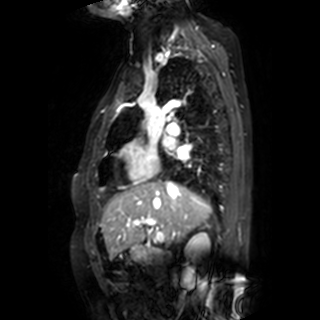

Heart, MRI slice
2 left atrium regions are bounded by bbox=[162, 137, 175, 146]; bbox=[177, 147, 188, 159].